240x240; Head; Slice 91/155
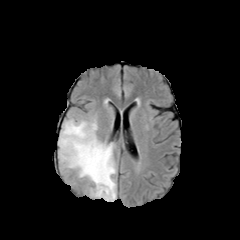
FLAIR MR image.
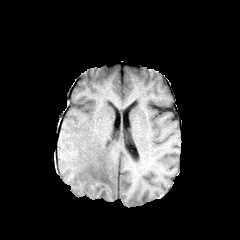
Same slice, T1-weighted magnetic resonance.
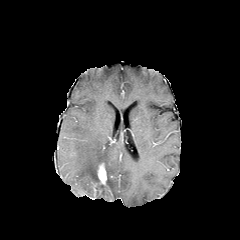
Same slice, post-contrast T1-weighted MR.
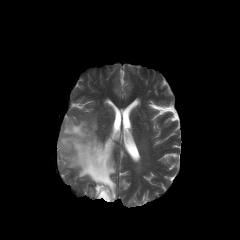
T2-weighted magnetic resonance of the same slice.
Non-enhancing tumor core: bounding box <bbox>89, 162, 113, 200</bbox>.
Edema: bounding box <bbox>58, 117, 116, 201</bbox>.
Enhancing tumor: bounding box <bbox>97, 164, 106, 185</bbox>.